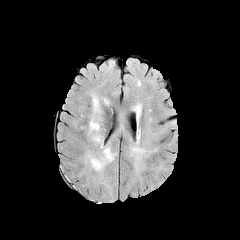
FLAIR MRI.
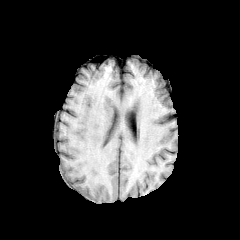
T1-weighted magnetic resonance.
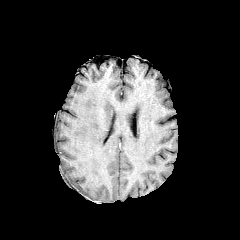
Post-contrast T1-weighted MRI.
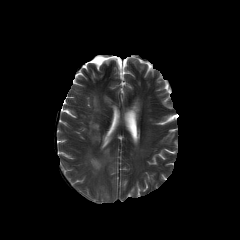
T2-weighted MR image.
Brain
<segmentation>
  <edema>92:159:99:170, 101:146:115:160, 92:95:100:112, 89:117:100:143</edema>
</segmentation>